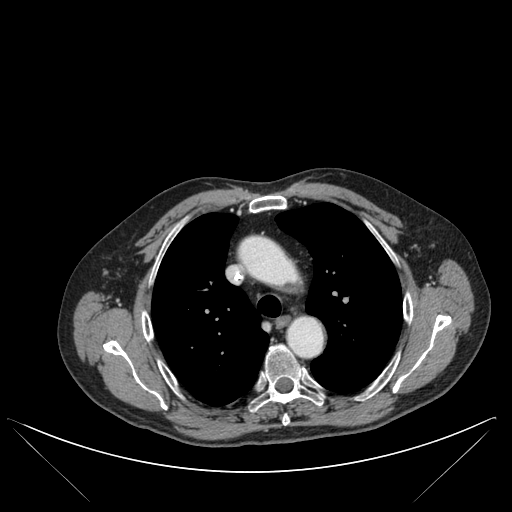

CT; Image size 512x512
bone:
  - (253, 345, 324, 409)
  - (142, 311, 153, 340)
  - (365, 354, 399, 396)
  - (158, 361, 176, 389)
  - (393, 315, 451, 392)
  - (403, 293, 412, 321)
  - (381, 238, 390, 254)
  - (249, 195, 286, 212)
  - (154, 233, 170, 272)
  - (103, 340, 166, 409)
  - (282, 414, 289, 424)
lung:
  - (275, 203, 401, 392)
  - (152, 213, 280, 405)